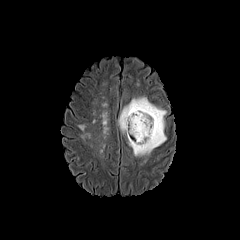
FLAIR MRI.
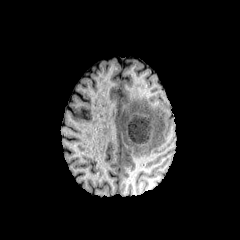
T1-weighted MR image.
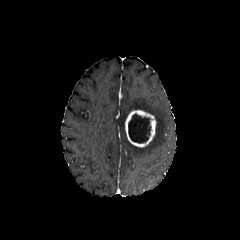
Same slice, post-contrast T1-weighted MR image.
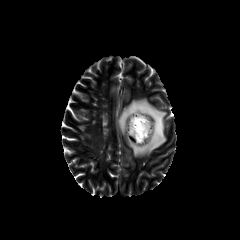
T2-weighted MRI.
Head
2 edema regions are bounded by 77 125 86 132, 118 98 165 156. The enhancing tumor is bounded by 125 109 156 147. The non-enhancing tumor core is located at 128 113 150 143.